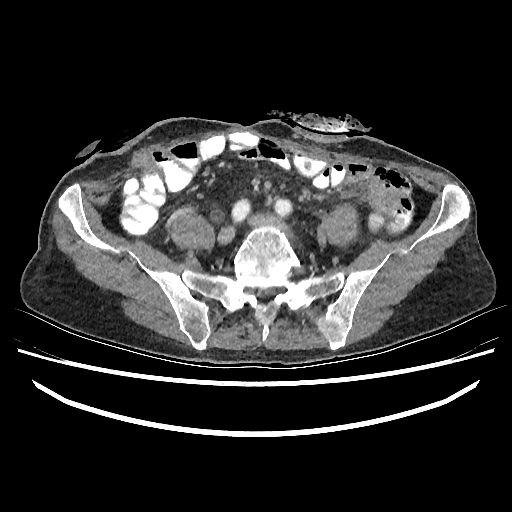 CT
<segmentation>
  <kidney>x1=370 y1=214 x2=383 y2=227</kidney>
</segmentation>